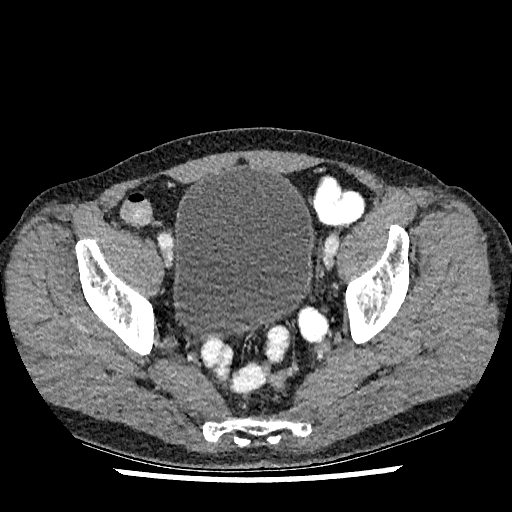
Pelvis, Computed tomography

Urinary bladder at rect(173, 168, 311, 338).